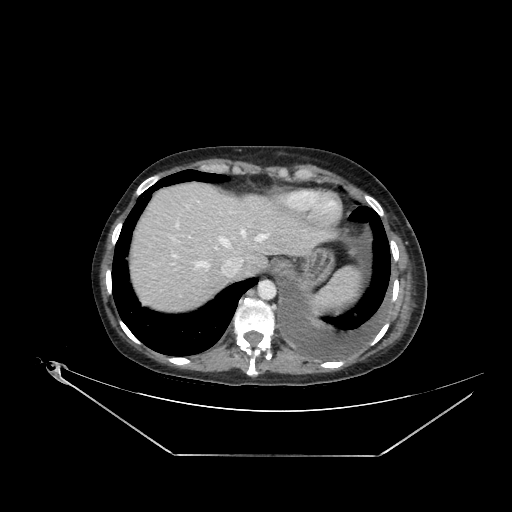
CT scan slice. Image size 512x512. Liver. The liver is bounded by x1=134, y1=183, x2=327, y2=312.